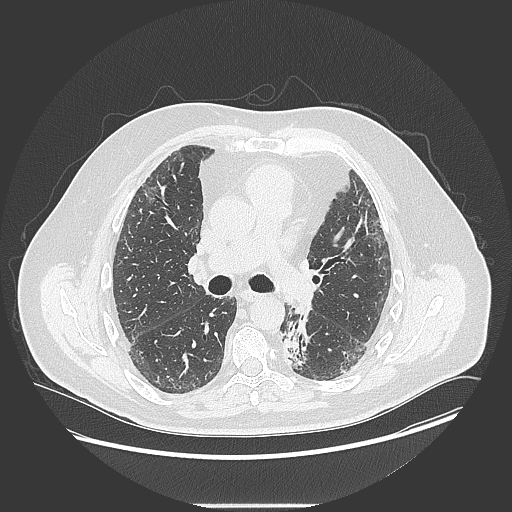 CT; 512x512 px
The lung tumor is located at [280, 302, 309, 369].